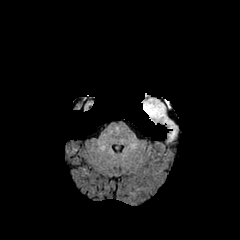
FLAIR MRI.
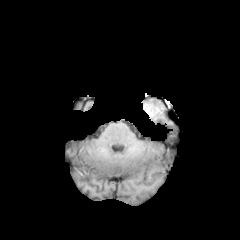
T1-weighted MRI.
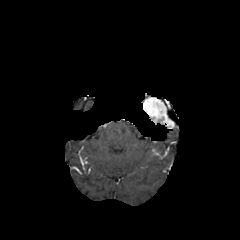
Post-contrast T1-weighted MRI of the same slice.
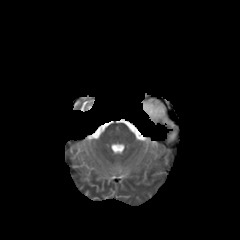
T2-weighted MR.
Head
Enhancing tumor — bbox=[143, 98, 174, 126].